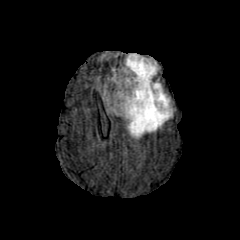
FLAIR MR image.
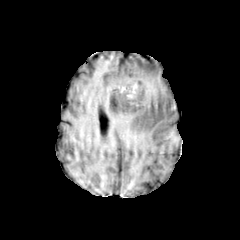
T1-weighted MR.
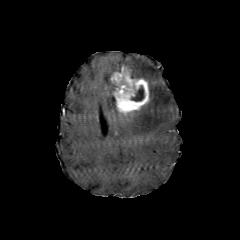
Post-contrast T1-weighted MR.
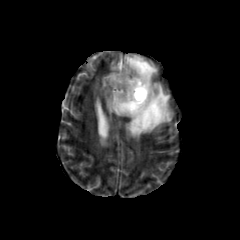
T2-weighted magnetic resonance of the same slice.
<segmentation>
  <edema><bbox>106, 96, 119, 115</bbox>, <bbox>122, 53, 172, 138</bbox></edema>
  <enhancing_tumor><bbox>111, 65, 149, 114</bbox></enhancing_tumor>
  <non-enhancing_tumor_core><bbox>132, 85, 144, 101</bbox></non-enhancing_tumor_core>
</segmentation>